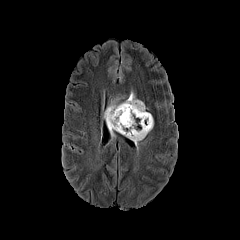
FLAIR magnetic resonance.
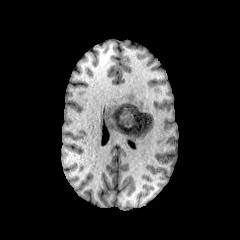
T1-weighted MR.
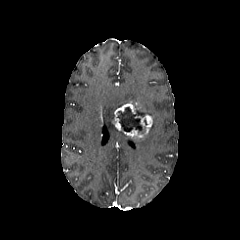
Post-contrast T1-weighted MR image.
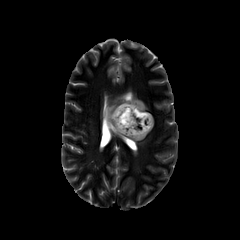
T2-weighted MR.
Brain
edema: (left=103, top=99, right=123, bottom=134) | non-enhancing tumor core: (left=116, top=101, right=145, bottom=132) | enhancing tumor: (left=112, top=103, right=152, bottom=140)